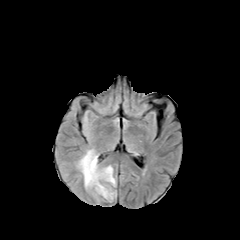
FLAIR MR image.
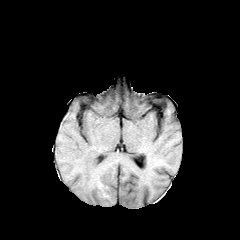
T1-weighted MRI.
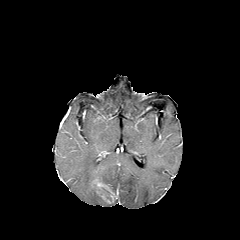
Post-contrast T1-weighted MR of the same slice.
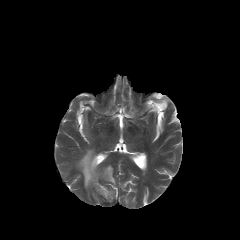
Same slice, T2-weighted MR image.
<segmentation>
  <edema>(77, 149, 116, 202)</edema>
</segmentation>